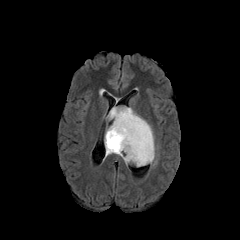
FLAIR MR image.
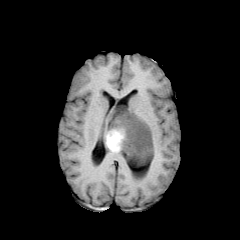
T1-weighted magnetic resonance.
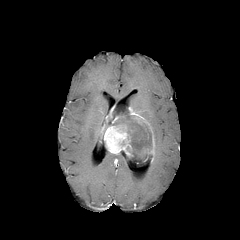
Post-contrast T1-weighted MR.
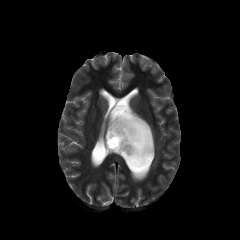
Same slice, T2-weighted MR image.
edema: rect(148, 145, 157, 167); rect(117, 154, 128, 166) | non-enhancing tumor core: rect(113, 105, 152, 166) | enhancing tumor: rect(128, 107, 154, 158); rect(105, 105, 114, 122); rect(104, 123, 132, 156)